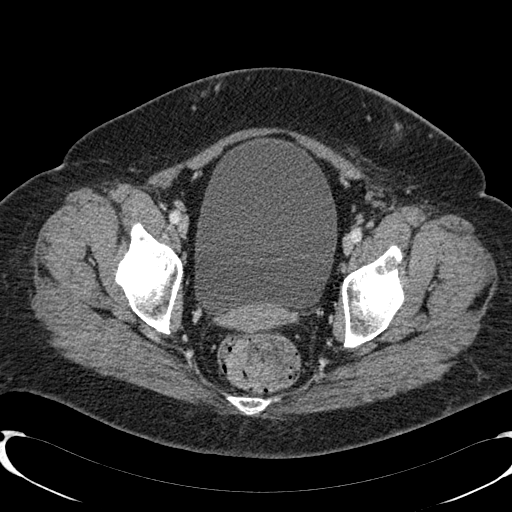
512x512. CT.

Segmented structures:
* urinary bladder: 195:138:336:310